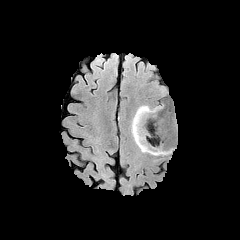
FLAIR magnetic resonance.
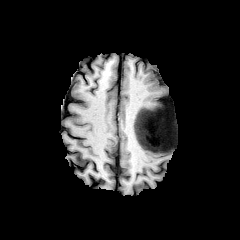
T1-weighted MRI.
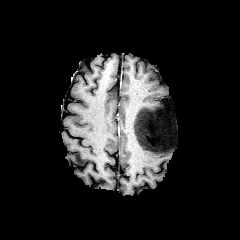
Same slice, post-contrast T1-weighted MRI.
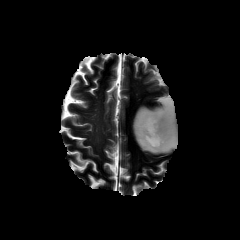
T2-weighted MRI.
3 edema regions are bounded by [137, 105, 158, 111], [131, 118, 175, 156], [144, 120, 158, 145]. The non-enhancing tumor core is bounded by [134, 106, 173, 151].